CT slice, Abdomen
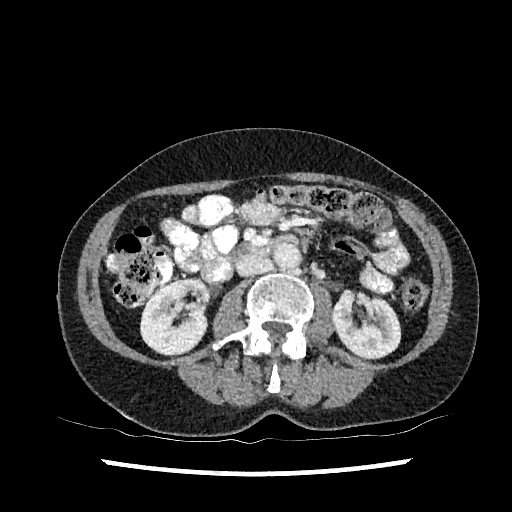 Kidney = box=[141, 280, 207, 354]; box=[333, 291, 400, 357].